Liver; CT

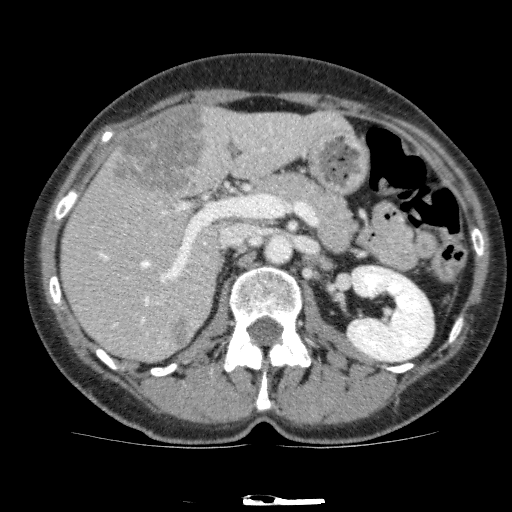

{
  "focal_liver_lesion": [
    "(left=109, top=106, right=206, bottom=196)",
    "(left=168, top=316, right=190, bottom=347)"
  ],
  "liver": [
    "(left=60, top=106, right=354, bottom=362)"
  ],
  "kidney": [
    "(left=347, top=266, right=433, bottom=361)"
  ]
}